Brain, Field of view 240 mm wide, 1.00 mm slice spacing
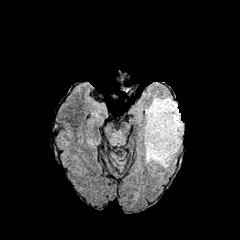
FLAIR MRI.
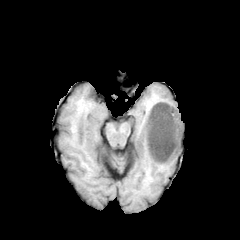
Same slice, T1-weighted MR image.
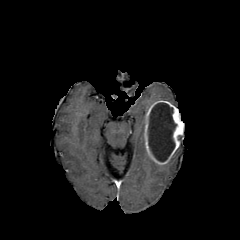
Same slice, post-contrast T1-weighted MRI.
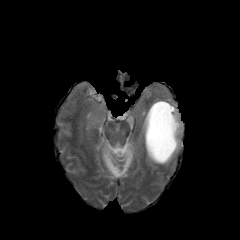
T2-weighted MRI.
The enhancing tumor is located at left=143, top=100, right=183, bottom=164. 3 edema regions are located at left=152, top=95, right=177, bottom=107; left=145, top=148, right=153, bottom=165; left=139, top=108, right=147, bottom=147. The non-enhancing tumor core is at left=148, top=103, right=175, bottom=161.